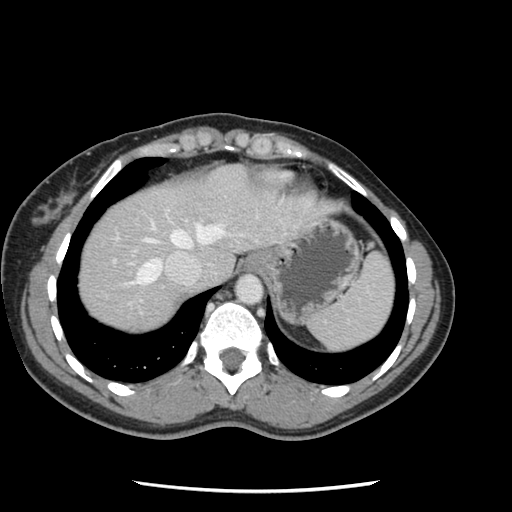 512x512 px; CT slice; Liver
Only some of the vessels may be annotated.
hepatic vessel: (196, 224, 224, 243), (170, 229, 190, 247), (133, 259, 160, 283), (146, 239, 153, 240)